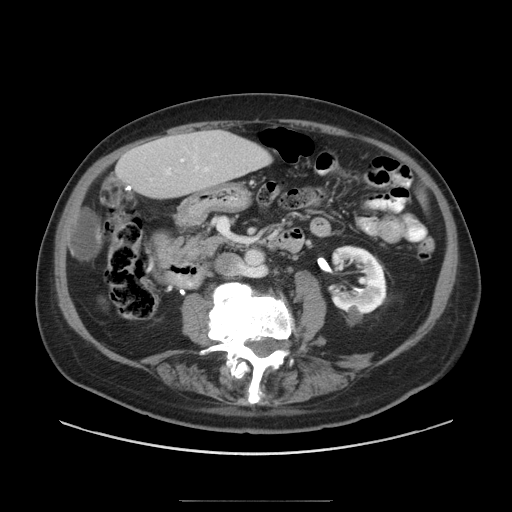
CT scan slice; Abdomen
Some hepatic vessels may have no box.
hepatic vessel: (182, 159, 183, 160), (166, 168, 170, 174), (196, 167, 198, 169), (204, 168, 208, 170)